Liver; Slice index 21; Computed tomography 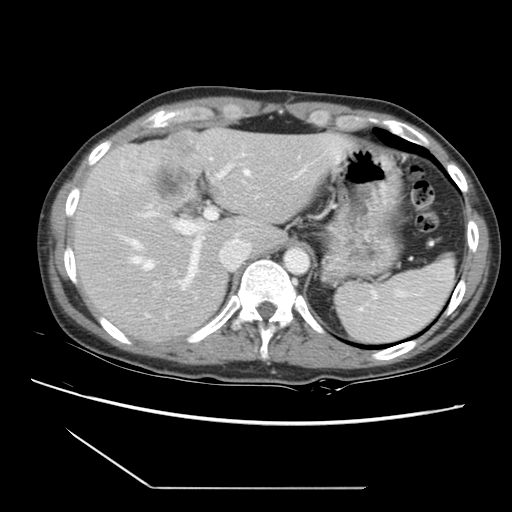

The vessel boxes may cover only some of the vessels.
liver tumor: bbox(136, 133, 202, 202) | [15/21] hepatic vessel: bbox(206, 210, 216, 218); bbox(234, 233, 240, 240); bbox(137, 205, 158, 217); bbox(208, 151, 212, 160); bbox(120, 160, 127, 168); bbox(124, 173, 143, 186); bbox(172, 221, 205, 290); bbox(220, 251, 222, 261); bbox(240, 146, 250, 157); bbox(242, 164, 250, 176); bbox(213, 163, 234, 180); bbox(106, 189, 117, 193); bbox(130, 257, 152, 270); bbox(131, 151, 136, 158); bbox(116, 233, 142, 249)